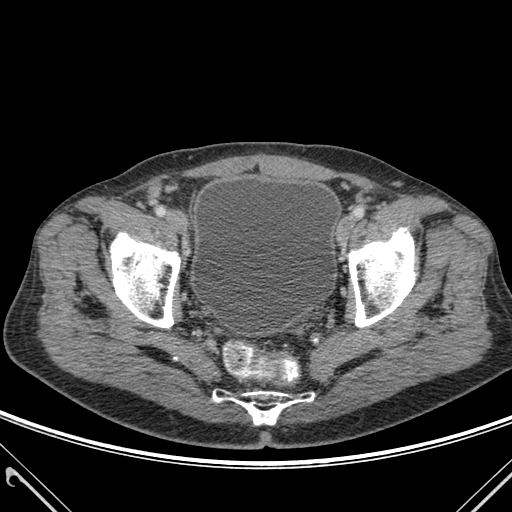 CT scan slice
{
  "bone": [
    "[x1=349, y1=228, x2=415, y2=327]",
    "[x1=213, y1=391, x2=314, y2=424]",
    "[x1=110, y1=233, x2=180, y2=327]"
  ],
  "urinary_bladder": [
    "[x1=194, y1=179, x2=338, y2=322]"
  ]
}